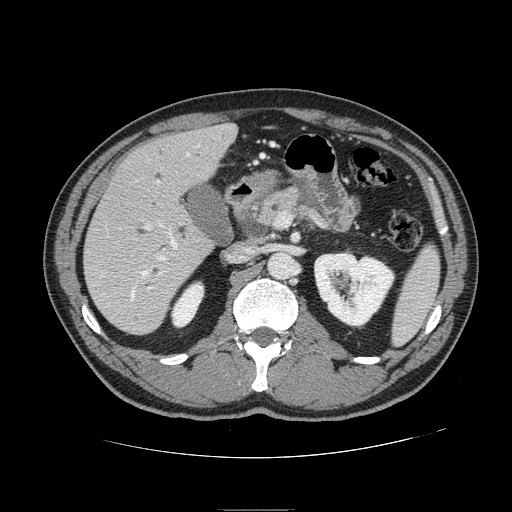
CT slice, Abdomen, Image size 512x512
{"pancreas": ["(x1=257, y1=188, x2=300, y2=226)"]}